Head; 240x240 px
FLAIR MRI.
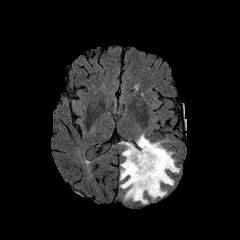
T1-weighted magnetic resonance.
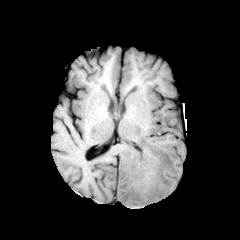
Post-contrast T1-weighted MR image.
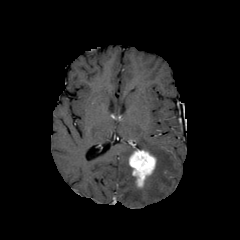
T2-weighted magnetic resonance.
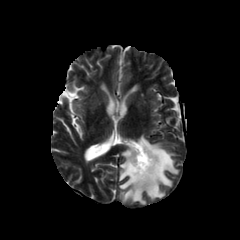
Enhancing tumor — x1=128 y1=146 x2=157 y2=189.
Edema — x1=118 y1=134 x2=179 y2=204.